MR image

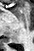

posterior hippocampus: [5,39,11,42]